Slice 83 of 260. CT scan slice.

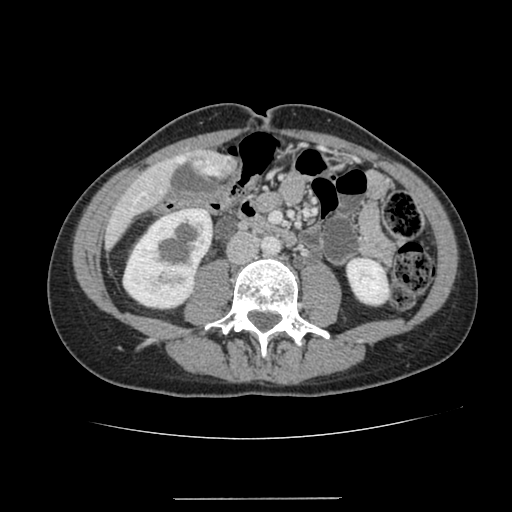
liver:
  - [104, 150, 235, 248]
kidney:
  - [123, 209, 211, 307]
  - [347, 259, 388, 303]
focal_liver_lesion:
  - [208, 154, 227, 168]